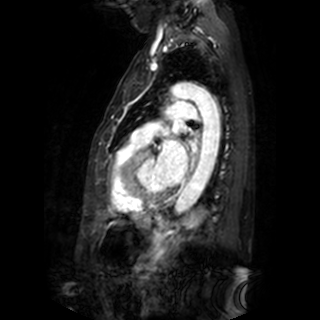 MR, Cardiac
3 left atrium regions are located at {"x1": 157, "y1": 140, "x2": 187, "y2": 185}, {"x1": 173, "y1": 120, "x2": 183, "y2": 133}, {"x1": 191, "y1": 142, "x2": 196, "y2": 151}.